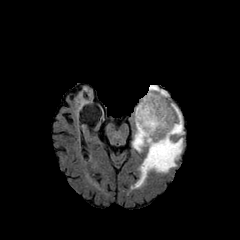
FLAIR MR.
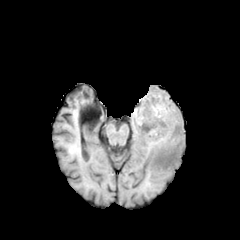
T1-weighted magnetic resonance.
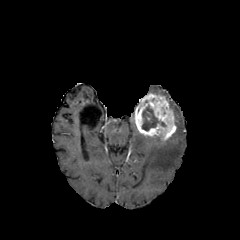
Post-contrast T1-weighted MR image of the same slice.
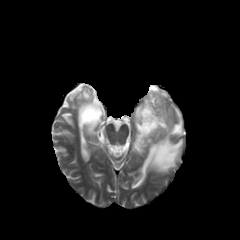
T2-weighted MRI.
240x240 px, Head
Findings:
• enhancing tumor: region(134, 92, 176, 141)
• edema: region(131, 103, 184, 188); region(149, 85, 168, 98)
• non-enhancing tumor core: region(142, 106, 158, 130)